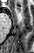 MRI, 34x53 px, Hippocampus
Anterior hippocampus: bbox=[17, 7, 20, 10].